CT image, Slice 139 of 155
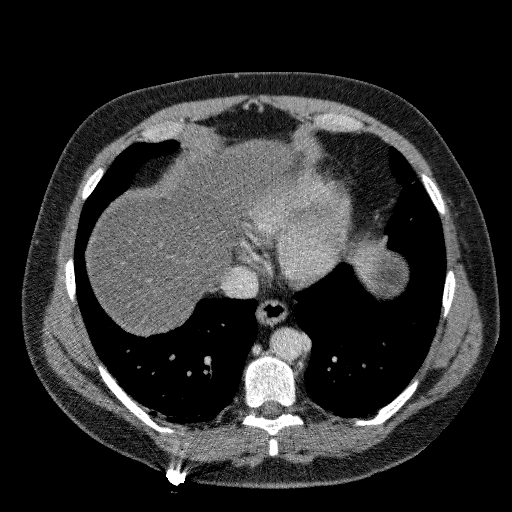
Liver — (x1=87, y1=141, x2=292, y2=334).